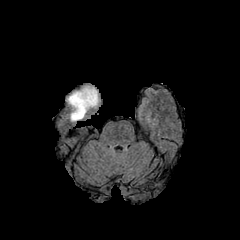
FLAIR MR image.
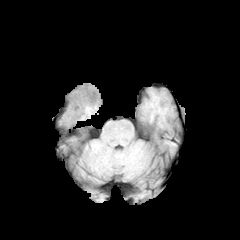
T1-weighted MR image of the same slice.
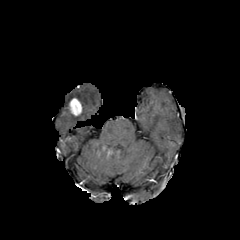
Post-contrast T1-weighted MR image.
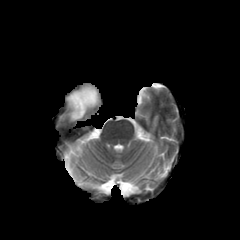
T2-weighted MRI.
Segmented structures:
* edema: {"x1": 65, "y1": 85, "x2": 100, "y2": 121}
* enhancing tumor: {"x1": 69, "y1": 99, "x2": 82, "y2": 116}